Abdomen, Field of view 400x400 mm, 512x512 px, CT slice
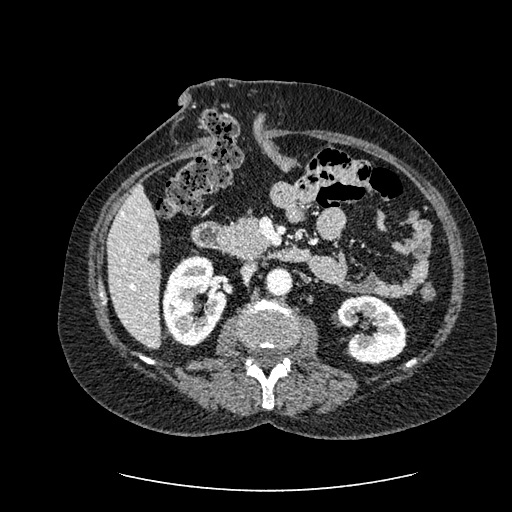
2 kidney regions appear at box(163, 256, 225, 345); box(338, 296, 405, 362). The liver is located at box(107, 183, 161, 348). The hepatic lesion lies within box(147, 253, 159, 263).